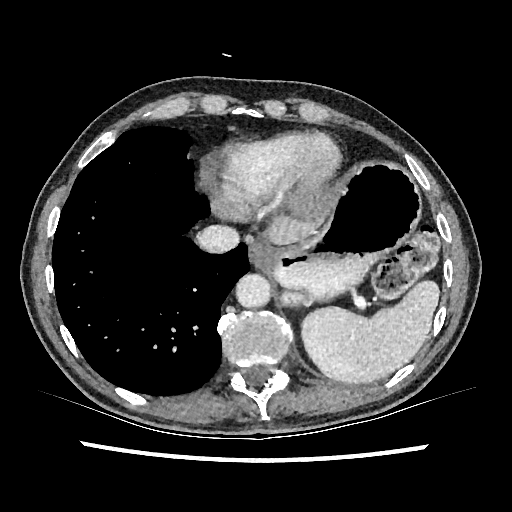
CT. 512x512. Abdomen.
Liver: [290, 183, 343, 200], [269, 204, 332, 243].
Focal liver lesion: [288, 194, 336, 218].